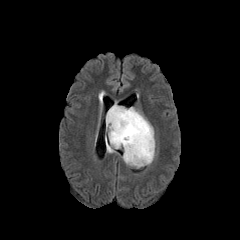
FLAIR MR.
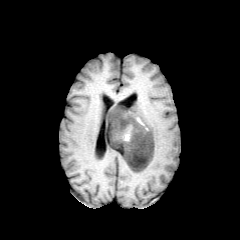
T1-weighted magnetic resonance.
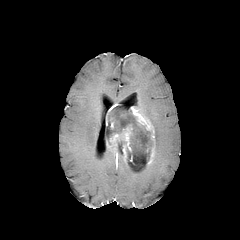
Post-contrast T1-weighted magnetic resonance.
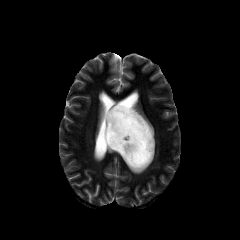
T2-weighted MR image.
240x240. Head.
{
  "non-enhancing_tumor_core": [
    "(105, 105, 153, 168)"
  ],
  "enhancing_tumor": [
    "(130, 107, 154, 141)",
    "(148, 146, 154, 165)",
    "(106, 125, 132, 160)"
  ]
}